Slice 25 of 95; CT 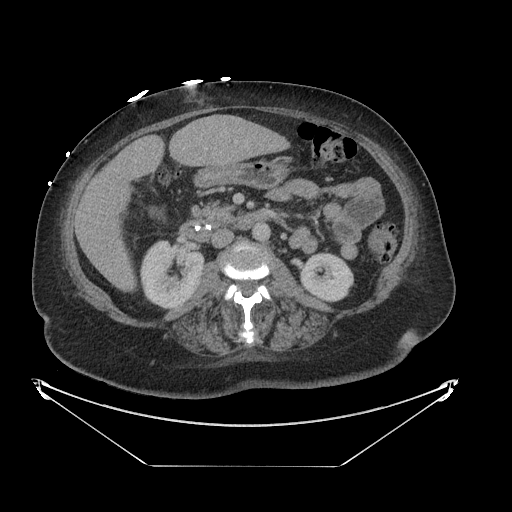

<segmentation>
  <pancreas>x1=204 y1=202 x2=234 y2=225</pancreas>
</segmentation>